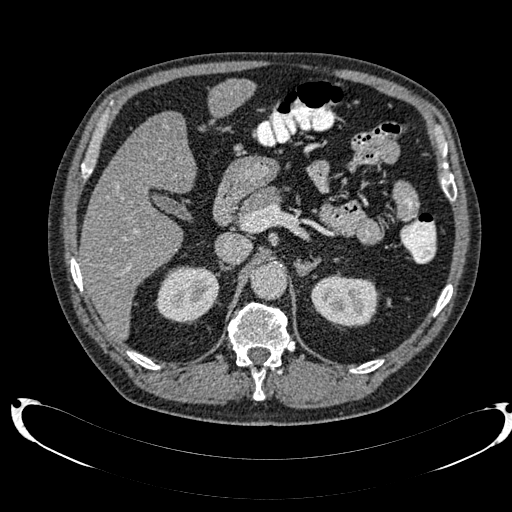 CT image. The liver lesion is at box(150, 113, 183, 139). 2 kidney regions are bounded by box(311, 275, 377, 326); box(156, 267, 218, 322). 2 liver regions appear at box(80, 119, 195, 339); box(209, 79, 255, 116).